Abdomen, 512x512 px, CT image
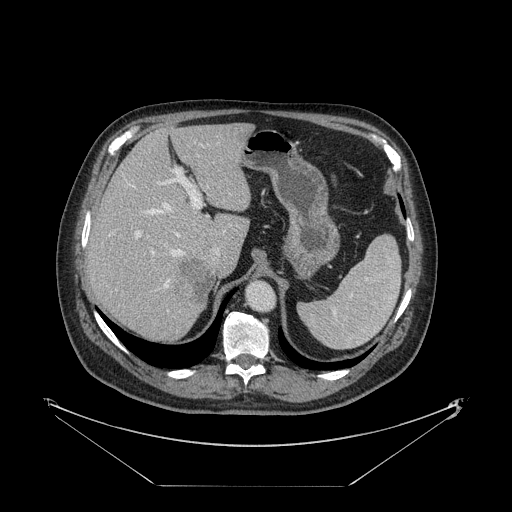
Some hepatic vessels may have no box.
Hepatic vessel — left=176, top=233, right=178, bottom=235; left=206, top=215, right=208, bottom=216; left=164, top=279, right=168, bottom=287; left=151, top=249, right=153, bottom=252; left=135, top=230, right=141, bottom=236; left=156, top=166, right=203, bottom=207.
Liver tumor — left=180, top=257, right=210, bottom=304.